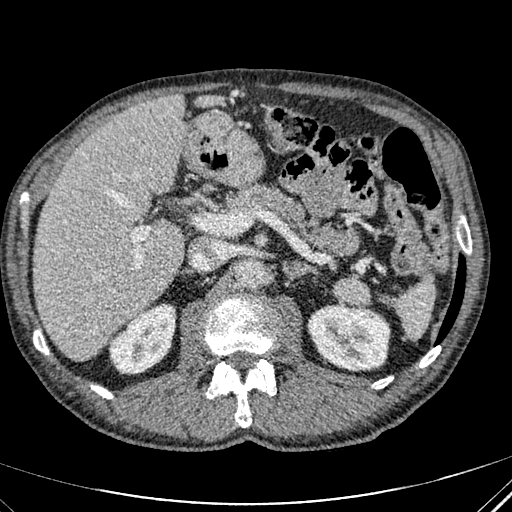

CT scan slice

{"liver_lesion": ["bbox=[160, 96, 174, 107]"], "kidney": ["bbox=[110, 305, 174, 372]", "bbox=[309, 306, 388, 369]"], "liver": ["bbox=[34, 96, 186, 359]"]}